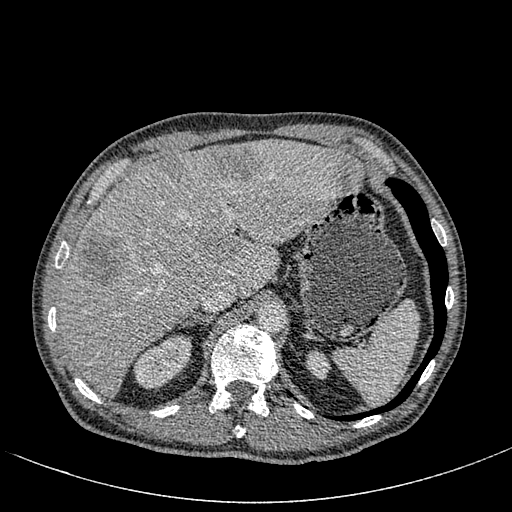 Computed tomography
liver: (58,140,364,397) | hepatic lesion: (79,227,122,284), (203,233,241,253), (160,155,183,175), (203,146,259,179) | kidney: (307,351,329,378), (134,336,191,387)